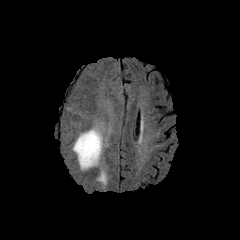
FLAIR MR.
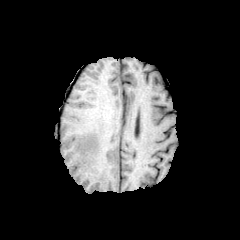
T1-weighted MRI.
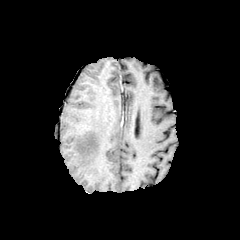
Same slice, post-contrast T1-weighted MR.
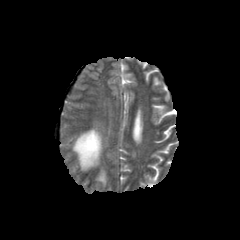
T2-weighted magnetic resonance of the same slice.
Brain
edema:
  - x1=97, y1=170, x2=106, y2=184
  - x1=72, y1=128, x2=103, y2=169